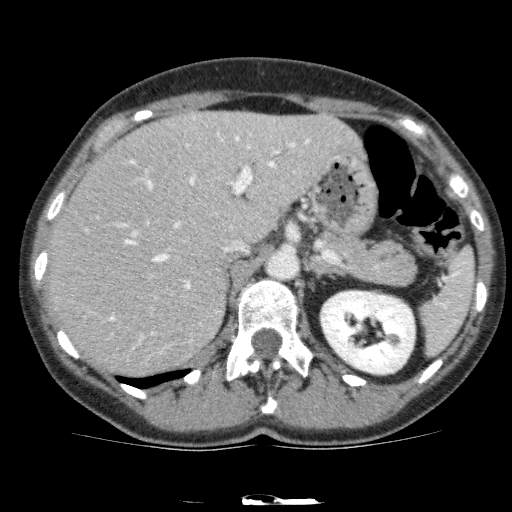

CT. Abdomen.
Liver — box=[47, 110, 366, 376].
Liver lesion — box=[259, 140, 267, 147].
Kidney — box=[321, 291, 414, 373].